Image size 240x240. Brain. Field of view 240x240 mm.
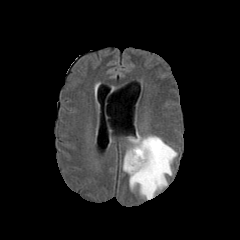
FLAIR magnetic resonance.
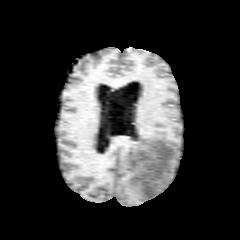
T1-weighted magnetic resonance.
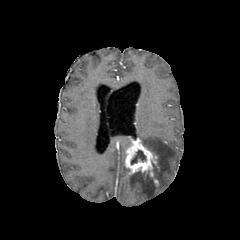
Post-contrast T1-weighted MRI of the same slice.
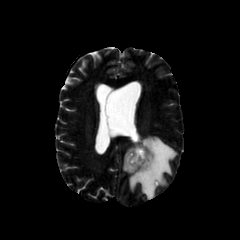
T2-weighted MR image.
non-enhancing_tumor_core:
  - (131, 150, 145, 164)
  - (152, 152, 158, 173)
enhancing_tumor:
  - (125, 136, 158, 186)
edema:
  - (129, 134, 177, 199)